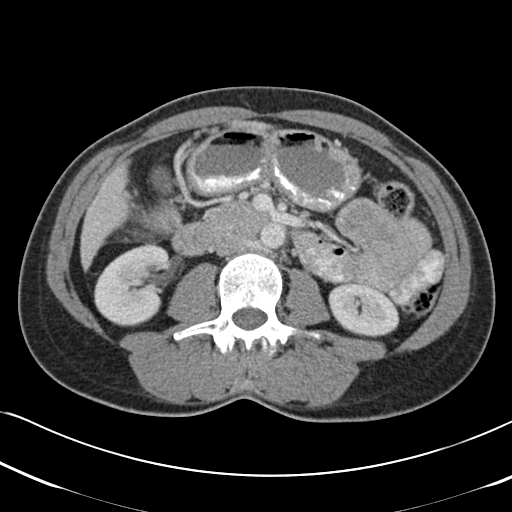
Computed tomography.

{
  "colon_tumor": [
    "149,204,181,233"
  ]
}